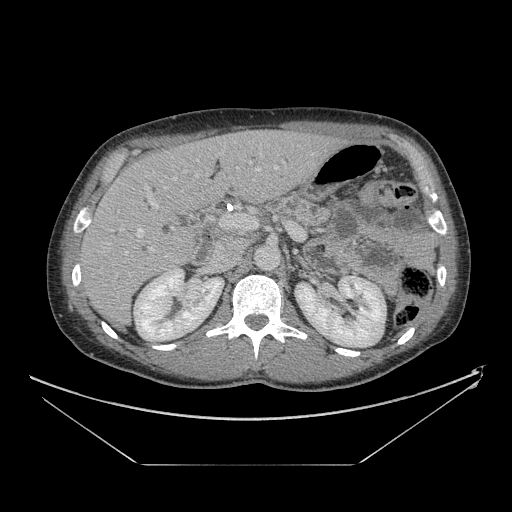 Abdomen. CT scan slice. 512x512.

Pancreas: bbox=[259, 195, 330, 229].